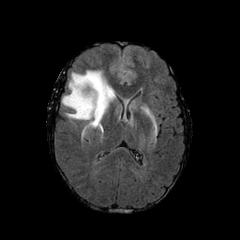
FLAIR magnetic resonance.
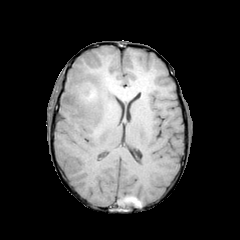
T1-weighted MR image.
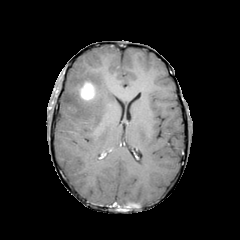
Post-contrast T1-weighted MR.
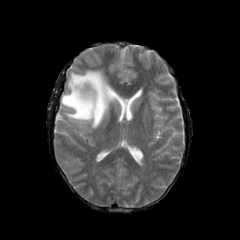
T2-weighted MRI.
Head.
The enhancing tumor lies within (x1=79, y1=82, x2=95, y2=100). The edema is at (x1=61, y1=70, x2=115, y2=128). The non-enhancing tumor core lies within (x1=77, y1=81, x2=89, y2=102).